CT image, Slice 186 of 588 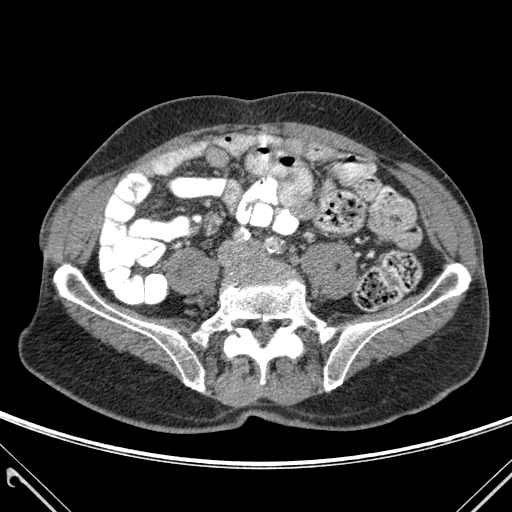 3 bone regions are bounded by left=192, top=272, right=334, bottom=383; left=54, top=265, right=204, bottom=391; left=324, top=264, right=470, bottom=390.